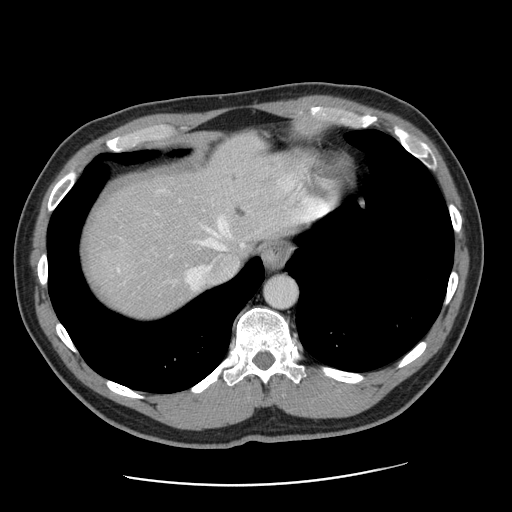

512x512 px; Abdomen; CT scan slice
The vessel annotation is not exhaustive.
<segmentation>
  <hepatic_vessel>(left=185, top=216, right=237, bottom=290), (left=237, top=243, right=246, bottom=250)</hepatic_vessel>
  <liver_tumor>(left=232, top=204, right=248, bottom=219), (left=229, top=172, right=239, bottom=182)</liver_tumor>
</segmentation>